Slice 331/771; CT; 512x512 px

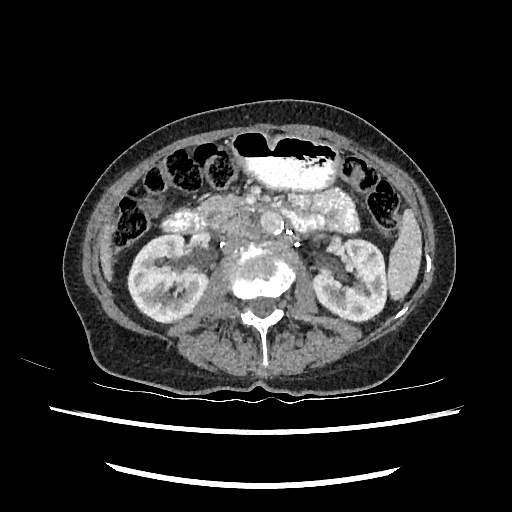

Kidney: bounding box l=129, t=235, r=207, b=321; l=314, t=240, r=386, b=320.
Liver: bounding box l=101, t=228, r=111, b=279.